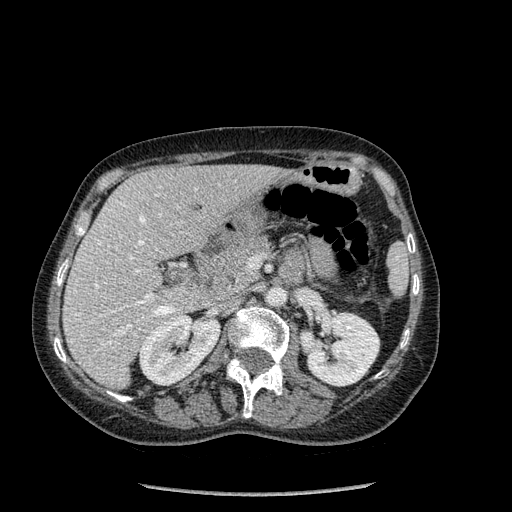

CT
Bone: bounding box x1=400 y1=329 x2=409 y2=348, x1=412 y1=274 x2=419 y2=294, x1=54 y1=337 x2=66 y2=362, x1=227 y1=306 x2=289 y2=417, x1=107 y1=391 x2=131 y2=402, x1=406 y1=233 x2=415 y2=252, x1=56 y1=260 x2=68 y2=285.
Liver: bounding box x1=62 y1=164 x2=284 y2=389.
Kidney: bounding box x1=140 y1=315 x2=219 y2=384, x1=301 y1=311 x2=379 y2=385.